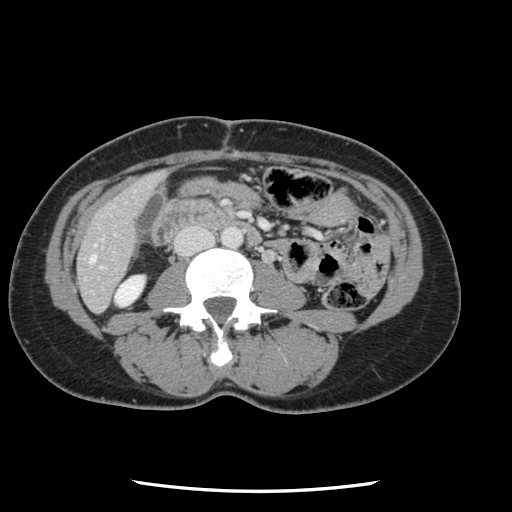 Liver. CT slice. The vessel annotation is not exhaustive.
hepatic vessel: x1=90, y1=255, x2=95, y2=262